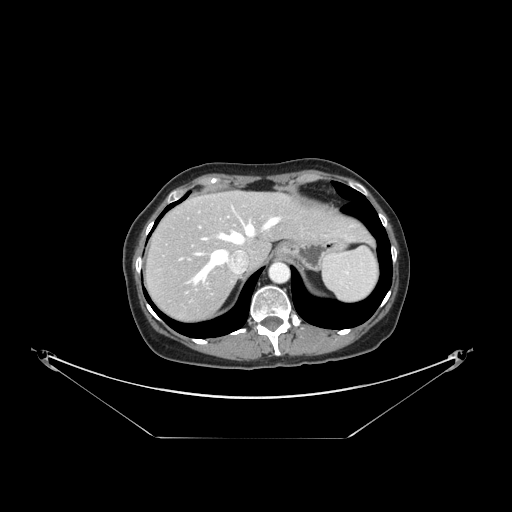
Liver; CT
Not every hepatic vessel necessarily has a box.
Hepatic vessel — bbox(265, 219, 276, 227); bbox(219, 232, 243, 243); bbox(246, 225, 253, 234).